Slice 87 of 155, Head, Field of view 240 mm wide, 1.00 mm slice spacing
FLAIR MR.
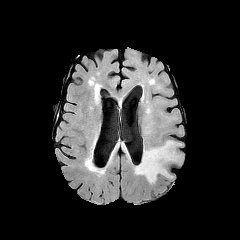
T1-weighted magnetic resonance.
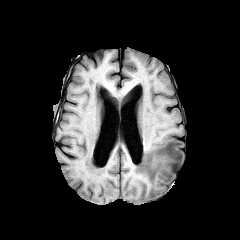
Post-contrast T1-weighted MR.
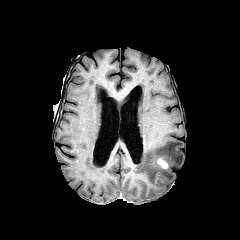
T2-weighted MR.
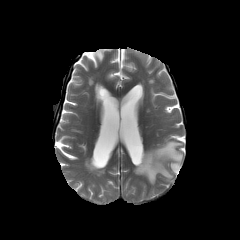
Annotated regions:
• enhancing tumor: l=155, t=157, r=168, b=169
• edema: l=134, t=140, r=181, b=183